Computed tomography
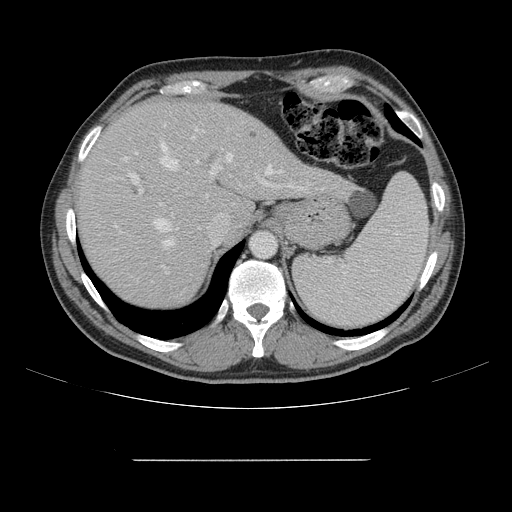 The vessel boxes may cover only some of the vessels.
[15/26] hepatic vessel: 297 187 305 189, 113 224 116 227, 160 142 178 170, 164 239 173 246, 210 169 214 173, 196 160 199 162, 266 165 282 174, 217 167 221 169, 139 189 143 192, 155 219 169 230, 129 173 137 183, 226 154 231 161, 261 180 292 187, 121 158 127 160, 191 136 194 138